CT slice | Abdomen | 512x512 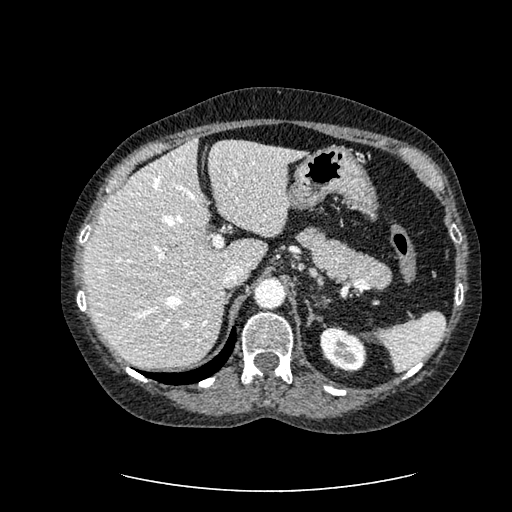 Kidney at region(321, 328, 364, 369).
Liver at region(208, 140, 308, 235); region(84, 137, 267, 366).